Magnetic resonance. Slice 18 of 40.

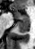 anterior hippocampus: bbox=[13, 7, 29, 20] | posterior hippocampus: bbox=[17, 21, 29, 32]